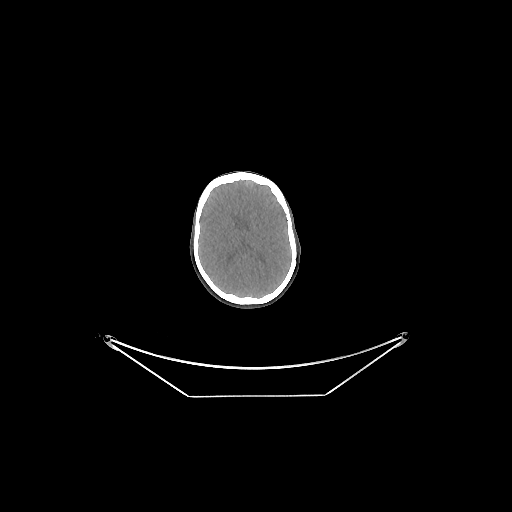 CT slice. 512x512.
Brain at bbox=[198, 180, 291, 297].